Computed tomography, Liver
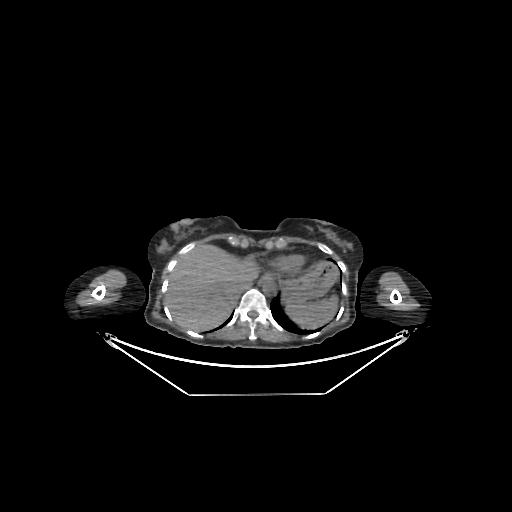

The liver lies within region(165, 245, 258, 331).